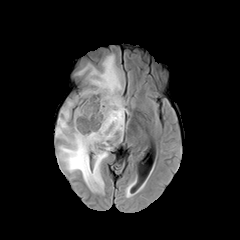
FLAIR MR image.
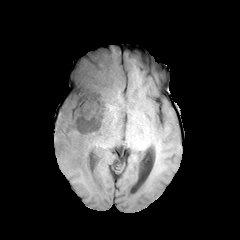
Same slice, T1-weighted magnetic resonance.
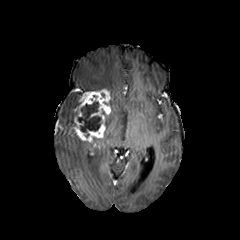
Post-contrast T1-weighted MR image.
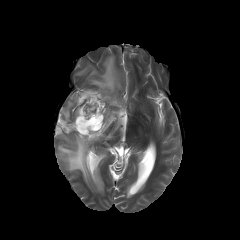
Same slice, T2-weighted magnetic resonance.
240x240 px
2 edema regions appear at bbox=[55, 55, 127, 186]; bbox=[58, 97, 75, 127]. 3 non-enhancing tumor core regions are located at bbox=[57, 126, 71, 133]; bbox=[77, 102, 101, 132]; bbox=[74, 96, 81, 115]. The enhancing tumor is bounded by bbox=[72, 89, 110, 141].